Computed tomography | 512x512 | Slice index 372

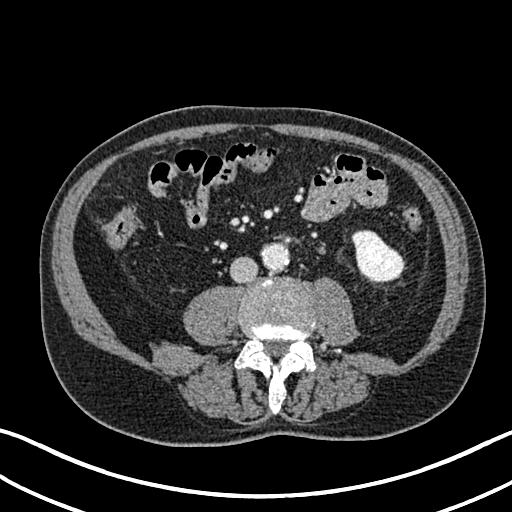 Kidney — (x1=353, y1=231, x2=403, y2=281).